Computed tomography; 512x512 px; Slice 299 of 574
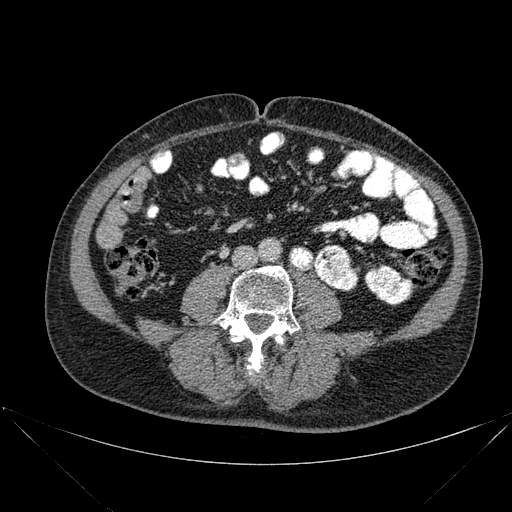
Bone: bounding box l=214, t=266, r=299, b=377.